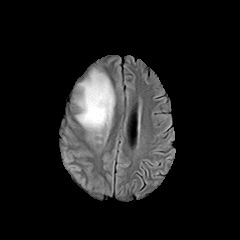
FLAIR MR image.
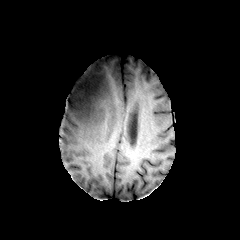
T1-weighted MRI.
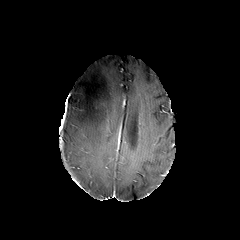
Post-contrast T1-weighted MRI of the same slice.
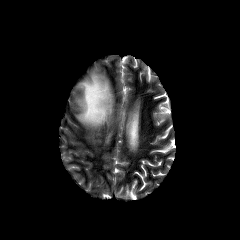
Same slice, T2-weighted MRI.
240x240 px
edema: [x1=74, y1=68, x2=114, y2=142]